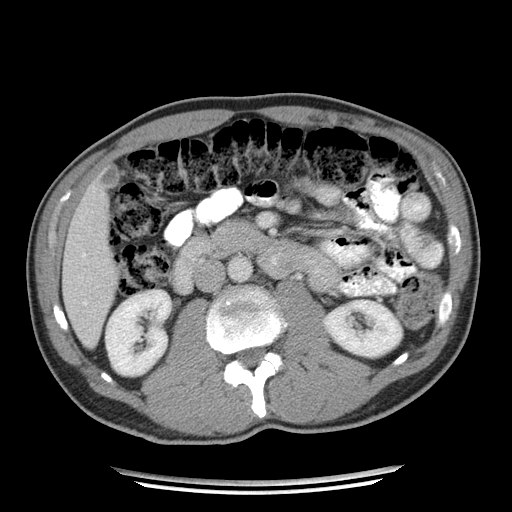

CT
The pancreas lies within left=209, top=223, right=265, bottom=257.